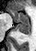
MR. Hippocampus.
Segmented structures:
• anterior hippocampus: [11,12,29,22]
• posterior hippocampus: [15,23,30,37]